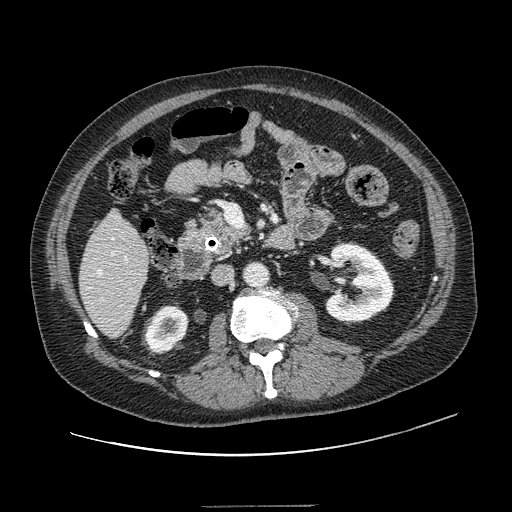 512x512 | CT scan slice | Abdomen
- pancreas: (184,209,247,254)